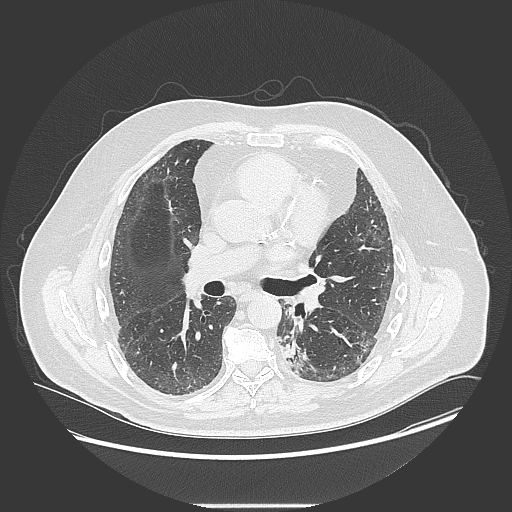

Computed tomography | Thorax

<segmentation>
  <lung_tumor><bbox>277, 299, 310, 376</bbox></lung_tumor>
</segmentation>